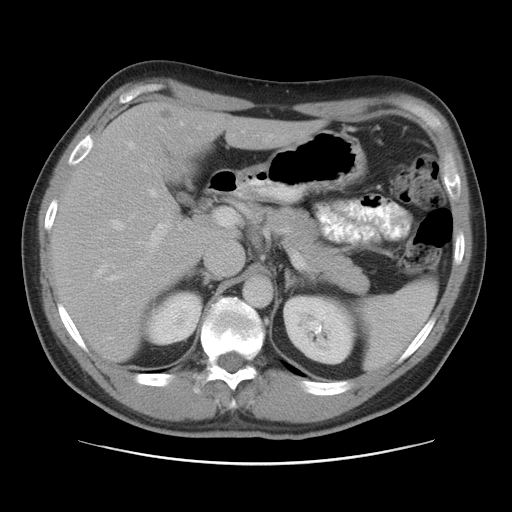 CT image; Abdomen
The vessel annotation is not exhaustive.
{"liver_tumor": ["x1=157 y1=106 x2=174 y2=121"], "hepatic_vessel": ["x1=198 y1=127 x2=200 y2=128", "x1=127 y1=142 x2=133 y2=147", "x1=216 y1=208 x2=237 y2=226", "x1=149 y1=189 x2=156 y2=196", "x1=95 y1=264 x2=107 y2=276", "x1=147 y1=222 x2=169 y2=251", "x1=111 y1=220 x2=124 y2=229"]}